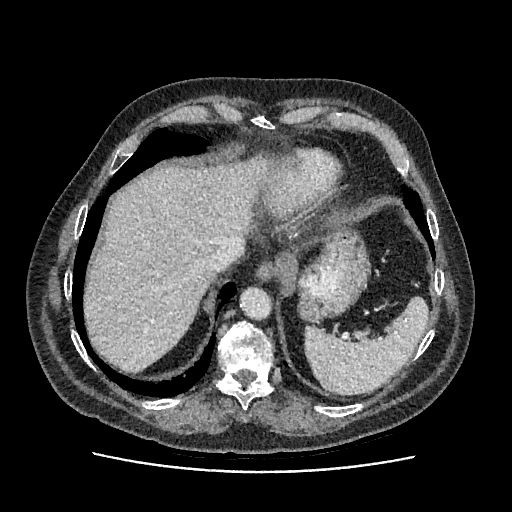
CT image
{
  "liver": [
    "[x1=84, y1=159, x2=272, y2=371]"
  ]
}